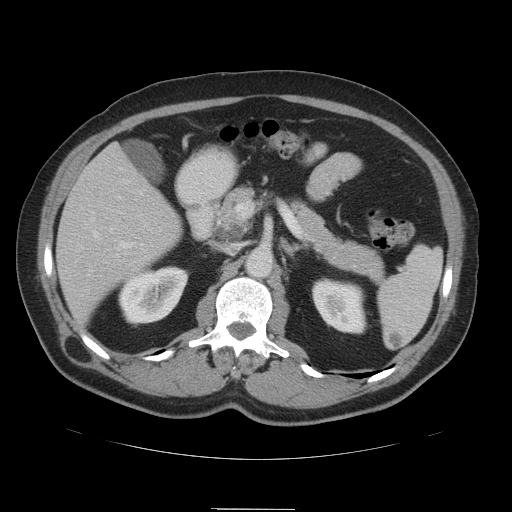 CT image.

The pancreatic tumor is located at [x1=227, y1=224, x2=243, y2=239]. The pancreas appears at [x1=212, y1=185, x2=384, y2=280].